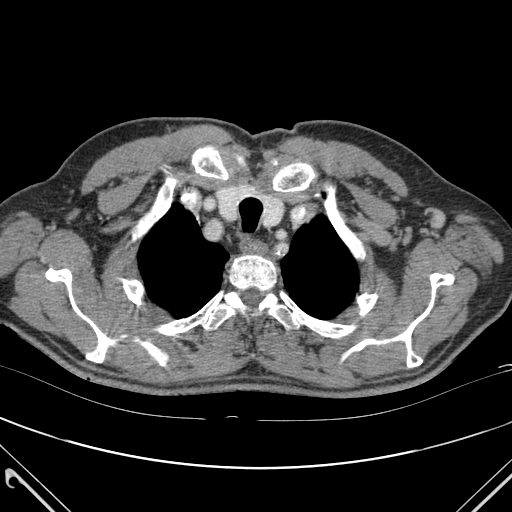 CT slice
lung: x1=281, y1=215, x2=358, y2=319; x1=138, y1=203, x2=228, y2=318 | bone: x1=346, y1=273, x2=453, y2=367; x1=142, y1=342, x2=167, y2=365; x1=122, y1=279, x2=143, y2=304; x1=259, y1=292, x2=354, y2=337; x1=192, y1=146, x2=230, y2=179; x1=273, y1=163, x2=314, y2=191; x1=46, y1=268, x2=113, y2=362; x1=157, y1=292, x2=247, y2=335; x1=136, y1=178, x2=175, y2=236; x1=325, y1=187, x2=364, y2=257; x1=357, y1=293, x2=377, y2=314; x1=230, y1=256, x2=275, y2=289